CT, Slice index 101 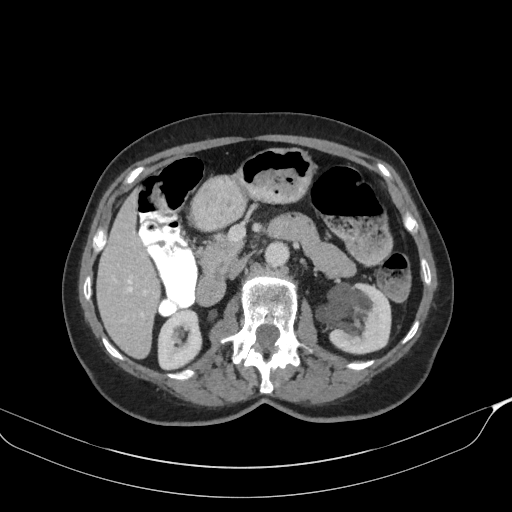

Pancreas: bounding box box=[201, 235, 241, 275].